Slice index 46. CT. 512x512 px.

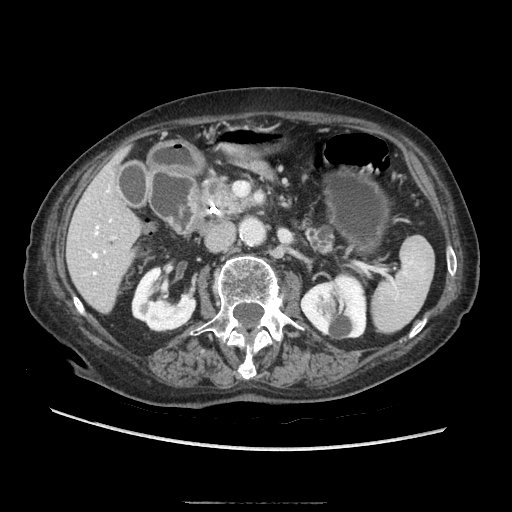 <segmentation>
  <pancreas>[203, 178, 252, 214], [305, 226, 330, 252]</pancreas>
  <pancreatic_tumor>[213, 187, 230, 202]</pancreatic_tumor>
</segmentation>